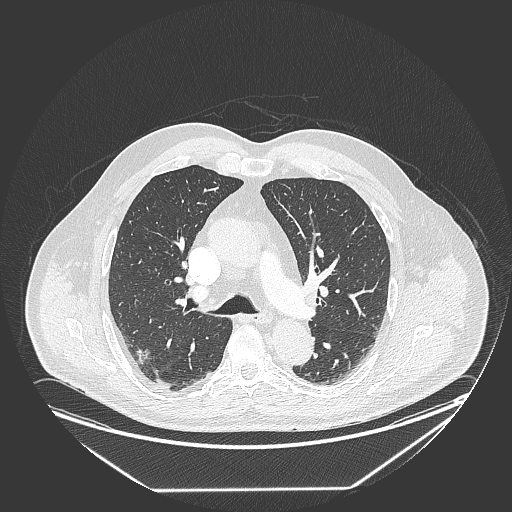
CT slice; Thorax
lung_tumor:
  - left=135, top=348, right=153, bottom=369